Image size 512x512; Computed tomography

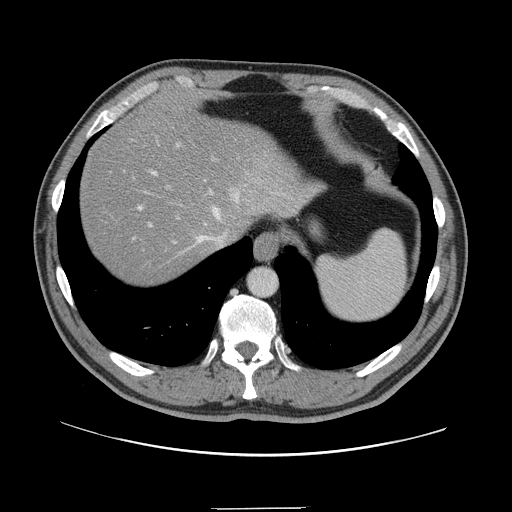
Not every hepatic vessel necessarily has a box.
hepatic_vessel:
  - region(210, 191, 212, 194)
  - region(234, 192, 238, 201)
  - region(138, 206, 142, 210)
  - region(197, 236, 214, 241)
  - region(149, 224, 151, 226)
  - region(177, 144, 180, 146)
  - region(151, 171, 156, 175)
  - region(173, 242, 175, 243)
  - region(212, 209, 220, 218)
  - region(213, 158, 216, 160)
  - region(217, 235, 225, 246)